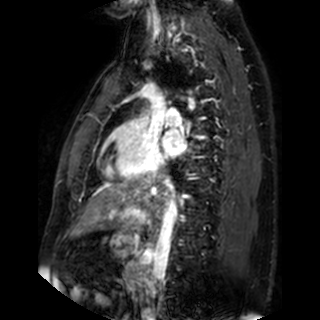 Heart, MRI
left_atrium:
  - <bbox>162, 129, 186, 157</bbox>